Brain; Slice index 28
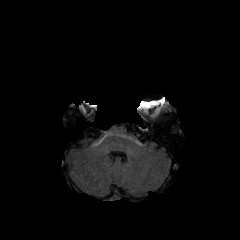
FLAIR MR image.
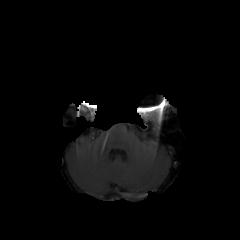
T1-weighted MR of the same slice.
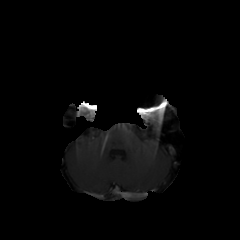
Post-contrast T1-weighted MR image.
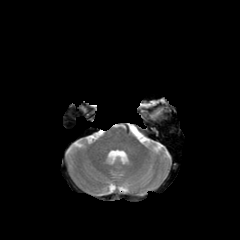
T2-weighted magnetic resonance of the same slice.
non-enhancing tumor core: rect(142, 104, 160, 113)